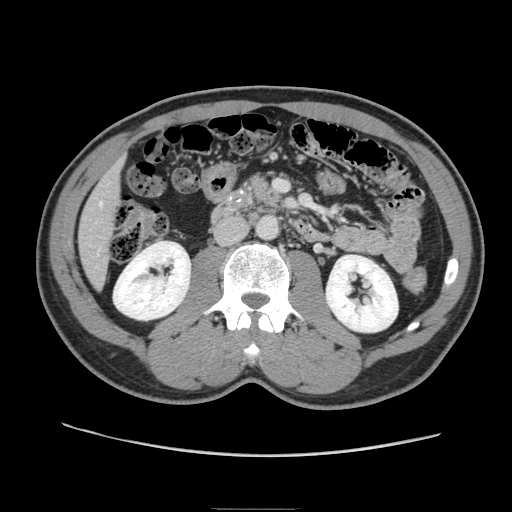
CT scan slice. Abdomen. Image size 512x512.

The pancreas is at <box>247,173,281,209</box>.